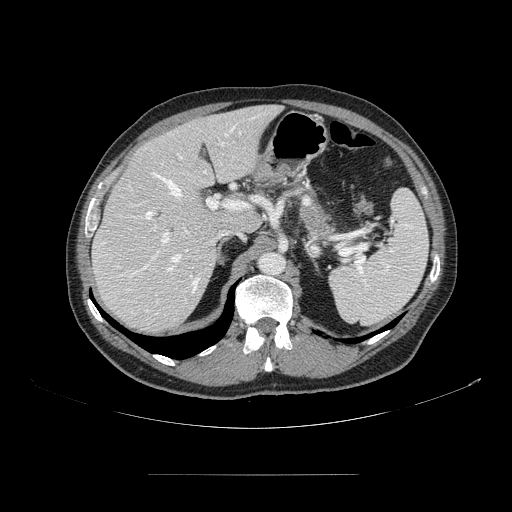 Abdomen | CT slice | Image size 512x512

Segmented structures:
- pancreas: [299, 200, 338, 237]